Slice 113/155; 240x240
FLAIR MRI.
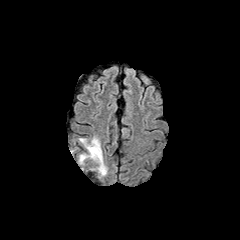
T1-weighted MR image.
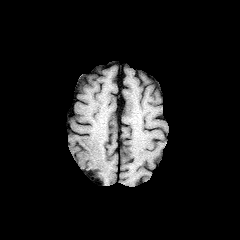
Post-contrast T1-weighted MR.
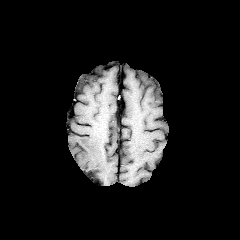
T2-weighted MRI.
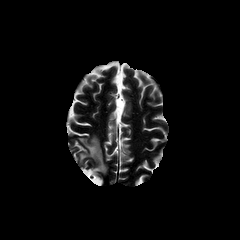
The edema is bounded by [70, 136, 107, 177].